Brain, Field of view 240 mm wide, 1.00 mm slice spacing, Slice 35/155
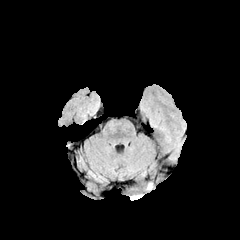
FLAIR MRI.
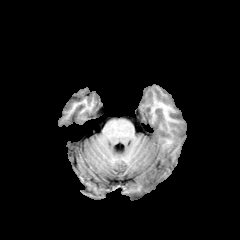
T1-weighted MR image.
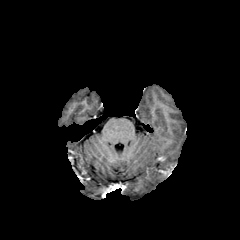
Same slice, post-contrast T1-weighted MR image.
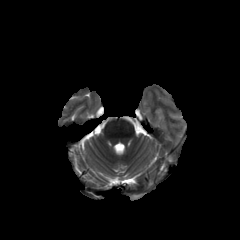
T2-weighted MR image of the same slice.
Edema: x1=130, y1=194, x2=144, y2=200.